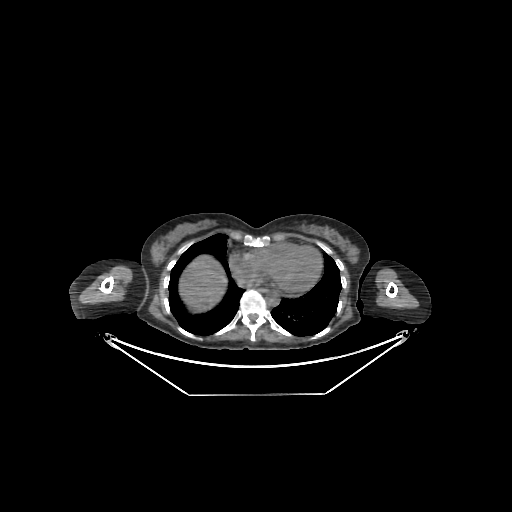

CT image, 512x512
{"liver": ["(179, 256, 226, 309)"]}